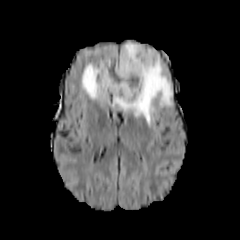
FLAIR magnetic resonance.
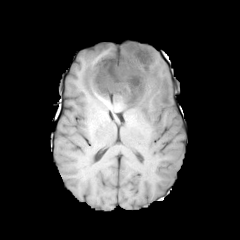
T1-weighted magnetic resonance.
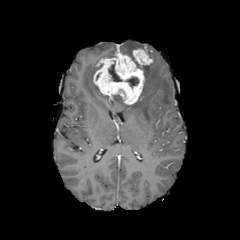
Post-contrast T1-weighted MR.
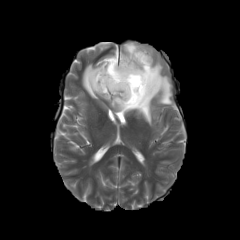
T2-weighted MRI.
Brain.
2 enhancing tumor regions are located at region(133, 49, 152, 67); region(93, 52, 144, 104). 4 non-enhancing tumor core regions appear at region(108, 60, 123, 81); region(113, 94, 123, 102); region(134, 61, 147, 73); region(126, 77, 139, 86). 2 edema regions appear at region(82, 61, 173, 124); region(122, 43, 153, 58).